Computed tomography. 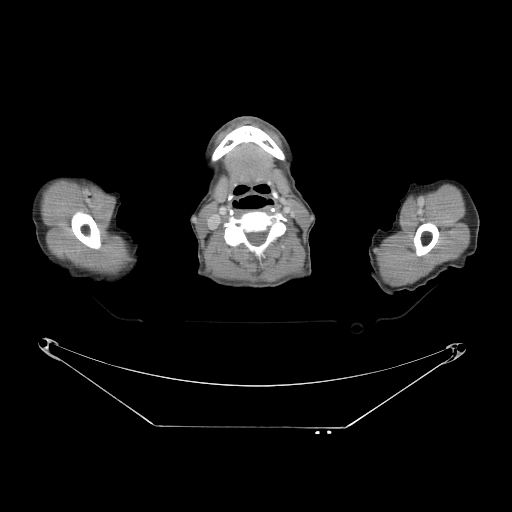

bone: x1=212 y1=126 x2=284 y2=160, x1=72 y1=212 x2=100 y2=248, x1=225 y1=211 x2=285 y2=256, x1=414 y1=223 x2=438 y2=255